Brain; Field of view 240 mm wide, 1.00 mm slice spacing; 240x240 px
FLAIR MR image.
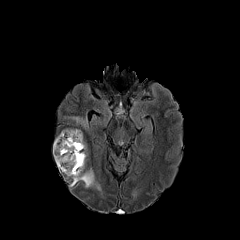
T1-weighted MR.
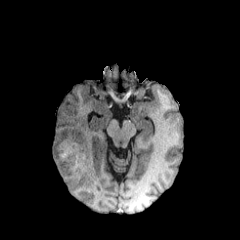
Post-contrast T1-weighted MRI.
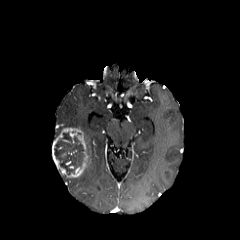
T2-weighted MRI.
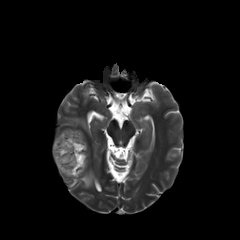
non-enhancing tumor core: [53,132,85,174] | edema: [70,170,102,194], [64,114,90,134] | enhancing tumor: [52,128,89,176], [55,160,65,174]